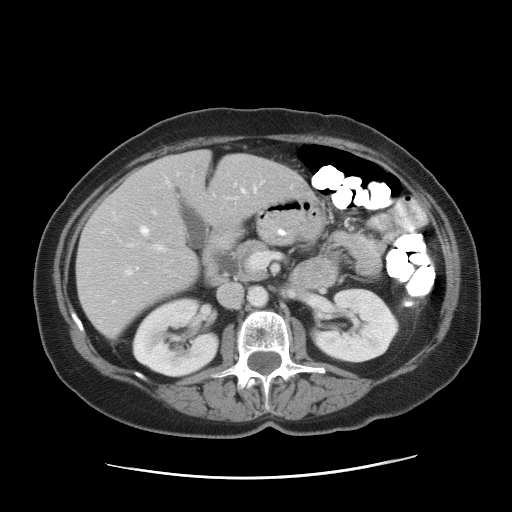 CT slice | Image size 512x512 | Liver
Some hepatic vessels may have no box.
hepatic_vessel:
  - 153:211:155:213
  - 126:270:131:274
  - 136:268:137:269
  - 141:227:148:234
  - 154:245:163:250
  - 177:173:179:174
  - 166:180:168:183
  - 254:187:256:191
  - 241:189:245:193
  - 234:183:236:186